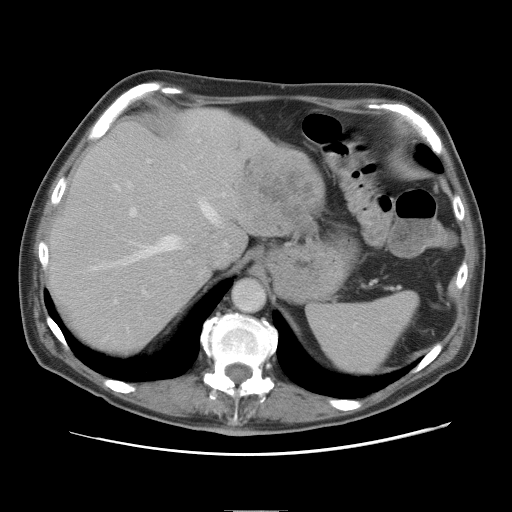 CT slice.
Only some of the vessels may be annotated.
The liver tumor lies within 234, 153, 317, 225. 8 hepatic vessel regions appear at 128, 183, 131, 186; 131, 209, 136, 215; 119, 235, 179, 264; 148, 160, 149, 161; 115, 186, 118, 188; 201, 203, 217, 222; 115, 300, 117, 303; 93, 267, 98, 269.